Slice 221 of 908, Lower abdomen, CT image, Field of view 404 mm wide, 0.70 mm slice spacing, 512x512 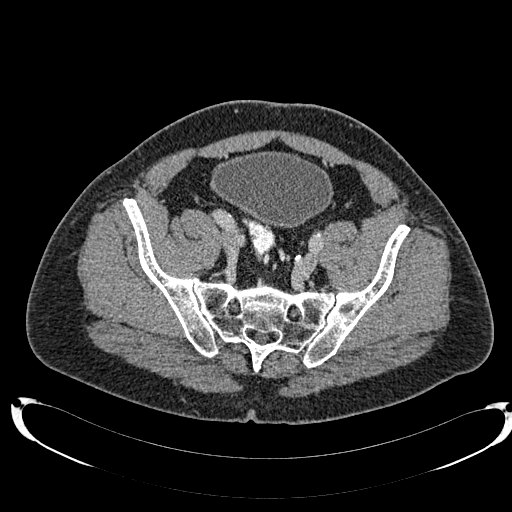
Urinary bladder: bounding box bbox=[212, 151, 332, 227].